Abdomen. CT image. 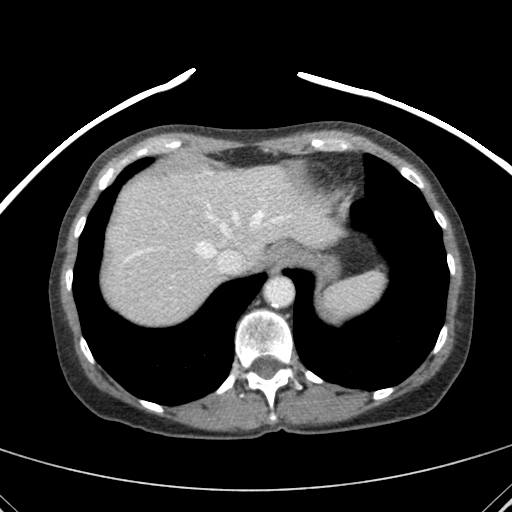
<segmentation>
  <liver>bbox=[104, 157, 332, 324]</liver>
</segmentation>